CT slice
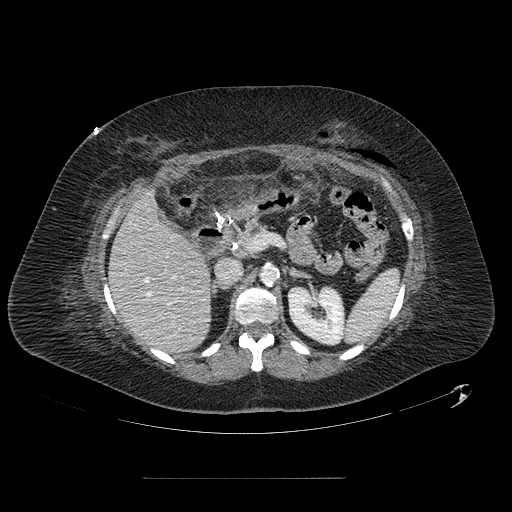 Segmented structures:
- pancreas: rect(234, 217, 264, 257)